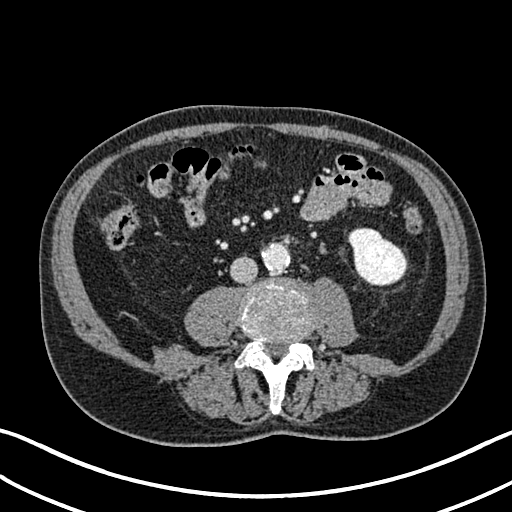

CT slice.
The kidney is located at bbox=[349, 229, 406, 284].